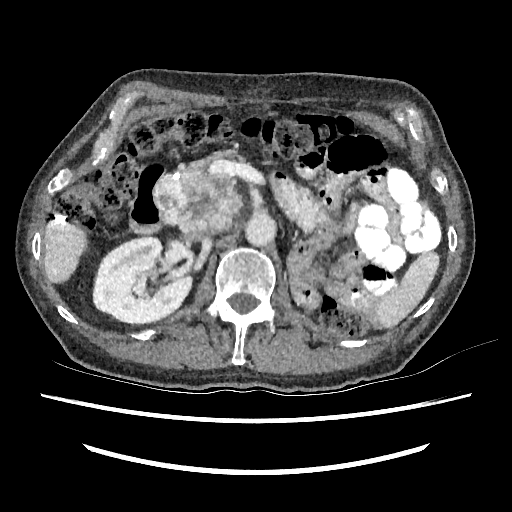

CT, Abdomen
liver:
  - {"x1": 44, "y1": 221, "x2": 85, "y2": 282}
kidney:
  - {"x1": 93, "y1": 237, "x2": 191, "y2": 323}